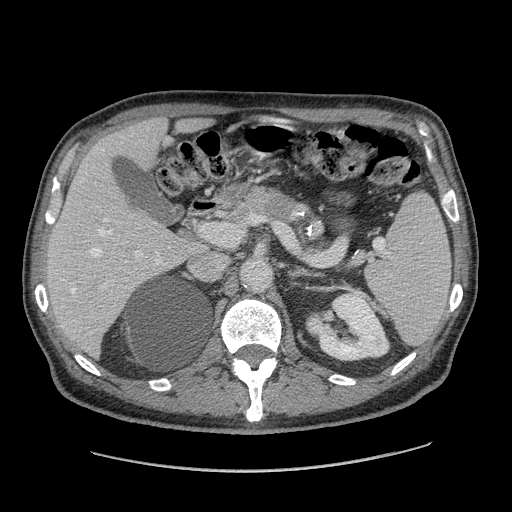 CT slice
• pancreatic tumor: l=264, t=193, r=293, b=219
• pancreas: l=278, t=204, r=297, b=225; l=228, t=190, r=281, b=217